CT | Field of view 403 mm wide, 1.50 mm slice spacing

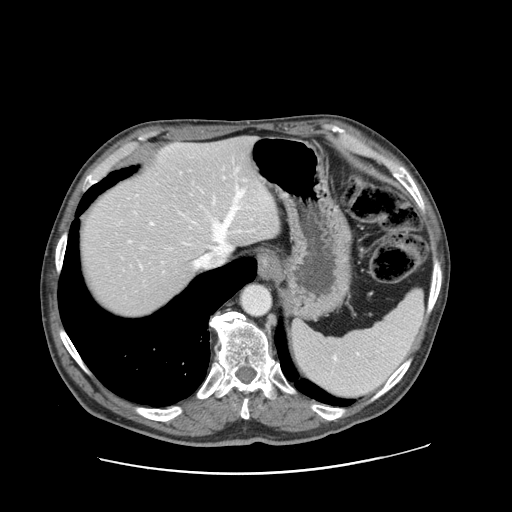

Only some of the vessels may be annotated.
5 hepatic vessel regions are located at 195 259 199 266, 223 177 224 178, 213 247 217 250, 150 223 153 224, 213 187 243 247.